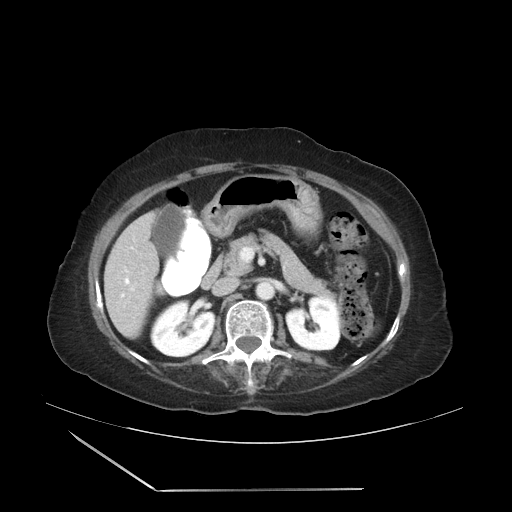

512x512 px. CT scan slice. Abdomen.

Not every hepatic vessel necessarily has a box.
{
  "liver_tumor": [
    "x1=130, y1=288, x2=145, y2=304"
  ],
  "hepatic_vessel": [
    "x1=132, y1=237, x2=135, y2=240",
    "x1=131, y1=247, x2=134, y2=249",
    "x1=127, y1=296, x2=129, y2=301",
    "x1=125, y1=268, x2=129, y2=274",
    "x1=121, y1=293, x2=125, y2=296",
    "x1=124, y1=277, x2=134, y2=289"
  ]
}